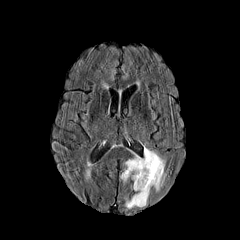
FLAIR MRI.
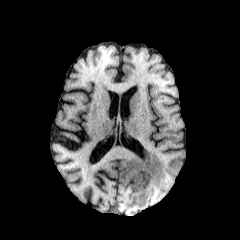
T1-weighted MRI of the same slice.
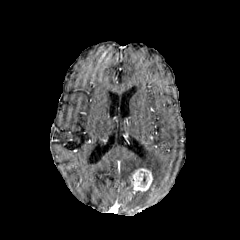
Post-contrast T1-weighted magnetic resonance.
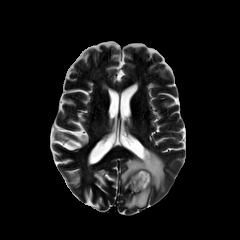
T2-weighted MR.
<segmentation>
  <enhancing_tumor>(left=133, top=168, right=153, bottom=191)</enhancing_tumor>
  <edema>(left=118, top=147, right=165, bottom=193), (left=124, top=188, right=150, bottom=210)</edema>
  <non-enhancing_tumor_core>(left=137, top=171, right=148, bottom=188)</non-enhancing_tumor_core>
</segmentation>